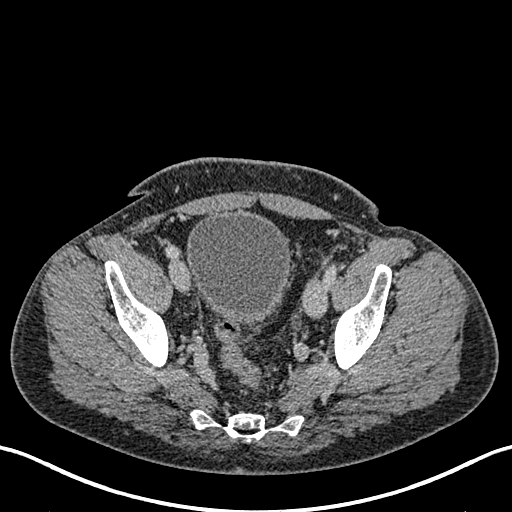 Computed tomography.

2 urinary bladder regions appear at l=186, t=212, r=291, b=322; l=230, t=324, r=254, b=327.